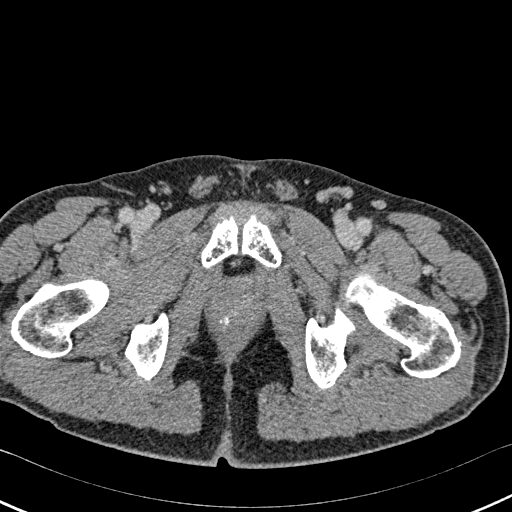
CT image | 512x512

bone: 0,279,108,357; 201,215,281,268; 125,314,168,379; 305,276,460,388